Field of view 240x240 mm, Brain
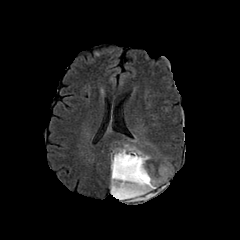
FLAIR MRI.
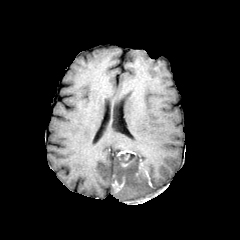
T1-weighted MR of the same slice.
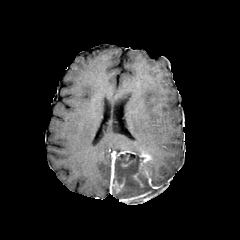
Post-contrast T1-weighted MR image.
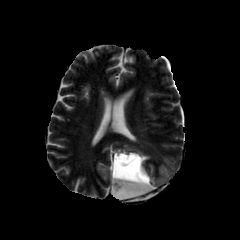
T2-weighted MR of the same slice.
<segmentation>
  <edema>bbox=[116, 144, 143, 153]; bbox=[142, 162, 155, 183]; bbox=[134, 184, 148, 193]</edema>
  <non-enhancing_tumor_core>bbox=[112, 151, 156, 200]</non-enhancing_tumor_core>
  <enhancing_tumor>bbox=[110, 152, 123, 193]; bbox=[120, 192, 149, 201]</enhancing_tumor>
</segmentation>